240x240, Slice 92 of 155
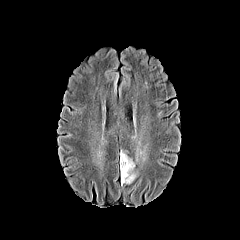
FLAIR magnetic resonance.
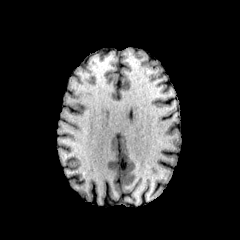
Same slice, T1-weighted MR.
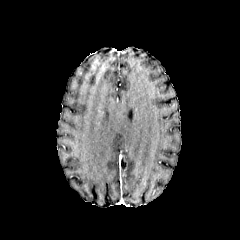
Post-contrast T1-weighted magnetic resonance.
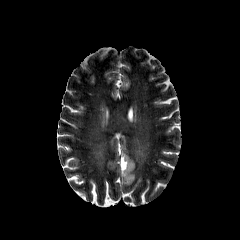
T2-weighted MR image of the same slice.
The enhancing tumor is located at box=[119, 154, 126, 171]. The edema is at box=[122, 152, 138, 184].